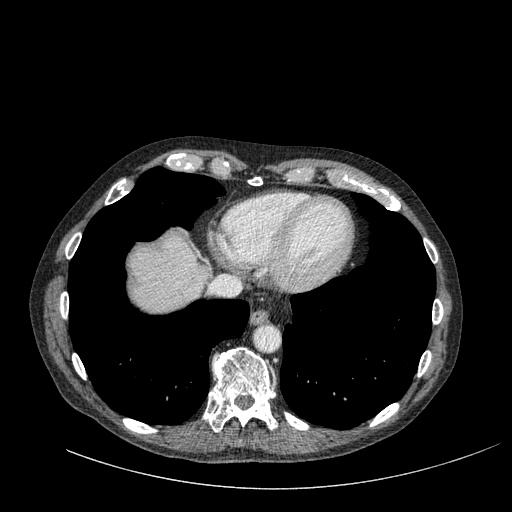
512x512 px, Computed tomography
The liver is located at {"x1": 130, "y1": 237, "x2": 204, "y2": 312}.